FLAIR MR image.
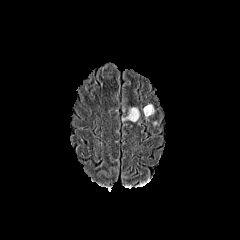
T1-weighted MR.
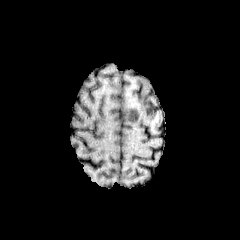
Post-contrast T1-weighted magnetic resonance.
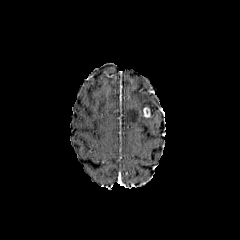
T2-weighted MR image.
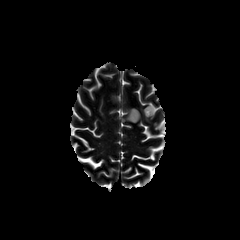
edema: [x1=124, y1=107, x2=140, y2=121] | enhancing tumor: [x1=143, y1=107, x2=150, y2=117]